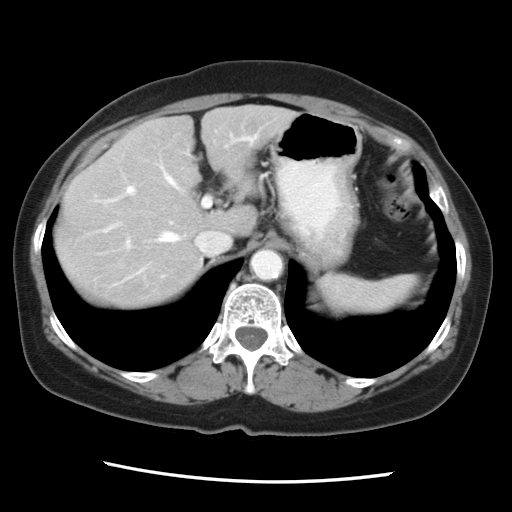

CT, Abdomen

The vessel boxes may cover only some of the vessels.
Hepatic vessel: rect(124, 236, 131, 250); rect(161, 166, 179, 189); rect(103, 186, 135, 205); rect(154, 230, 185, 243); rect(195, 232, 229, 253); rect(104, 221, 121, 232); rect(202, 197, 211, 206).